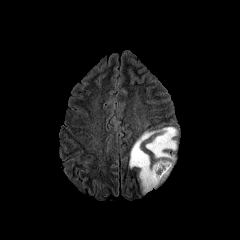
FLAIR MR image.
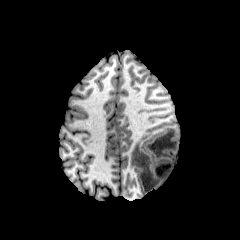
Same slice, T1-weighted MR.
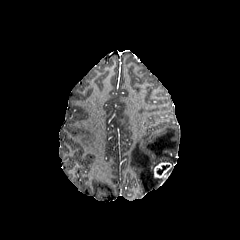
Post-contrast T1-weighted MR image.
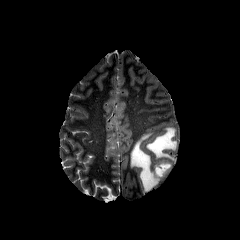
T2-weighted MR.
Head | Image size 240x240
2 non-enhancing tumor core regions are located at x1=156, y1=165, x2=169, y2=174; x1=155, y1=177, x2=164, y2=185. The edema appears at x1=129, y1=127, x2=177, y2=192. The enhancing tumor is bounded by x1=153, y1=161, x2=171, y2=179.